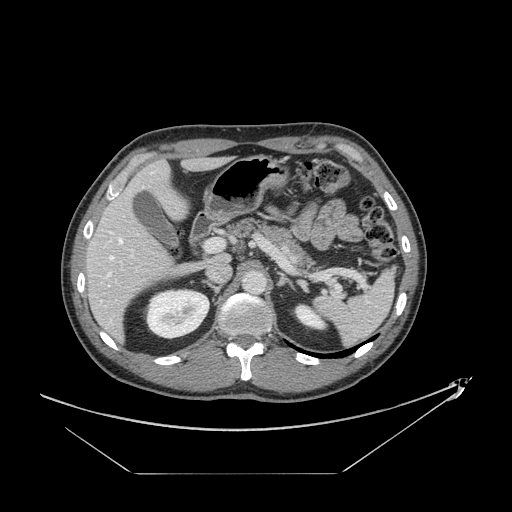
CT
Pancreas at 227, 219, 321, 275.